CT slice, Liver 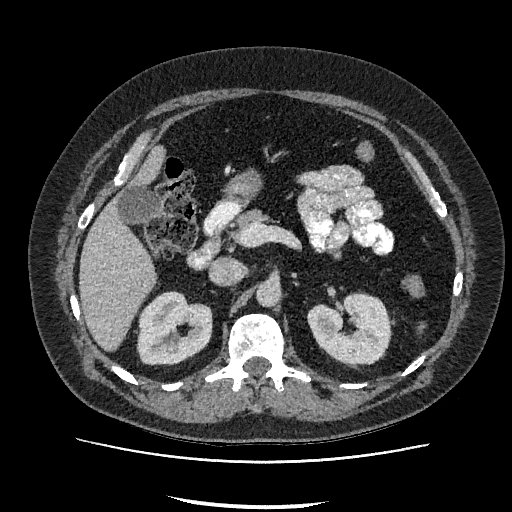

kidney:
  - bbox(139, 292, 211, 363)
  - bbox(308, 295, 389, 363)
liver:
  - bbox(129, 145, 164, 186)
  - bbox(79, 197, 156, 349)